Field of view 240 mm wide, 1.00 mm slice spacing | Head
FLAIR MRI.
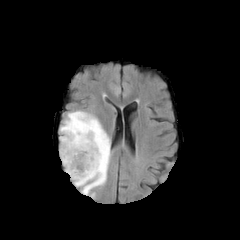
T1-weighted MR.
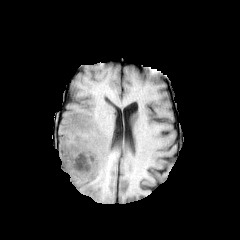
Post-contrast T1-weighted MR image.
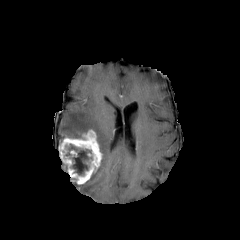
T2-weighted MR.
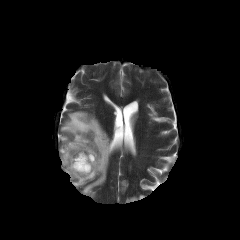
<segmentation>
  <edema>l=60, t=111, r=110, b=197</edema>
  <enhancing_tumor>l=59, t=130, r=103, b=184</enhancing_tumor>
  <non-enhancing_tumor_core>l=73, t=150, r=87, b=174</non-enhancing_tumor_core>
</segmentation>